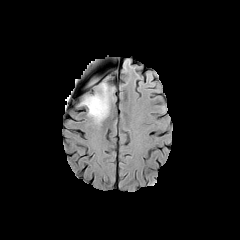
FLAIR MR image.
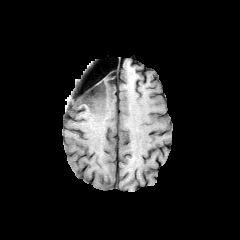
T1-weighted magnetic resonance.
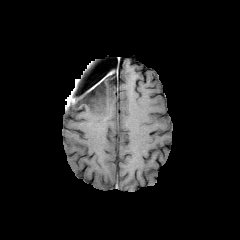
Post-contrast T1-weighted magnetic resonance.
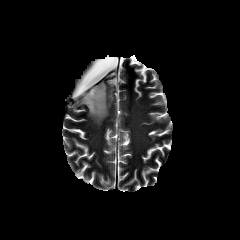
T2-weighted MRI.
240x240
non-enhancing tumor core: 84,84,105,101 | edema: 80,81,113,124